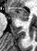

MRI | Hippocampus
anterior hippocampus: x1=6, y1=7, x2=28, y2=20